Computed tomography. Slice 34 of 536. 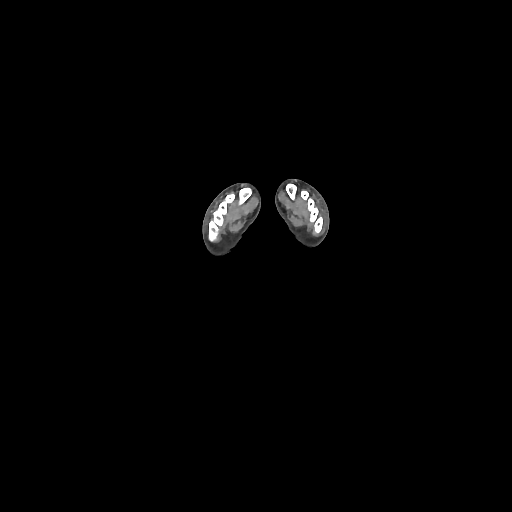

Annotated regions:
* bone: x1=286, y1=184, x2=296, y2=199; x1=238, y1=188, x2=251, y2=205; x1=209, y1=194, x2=234, y2=241; x1=301, y1=191, x2=322, y2=233